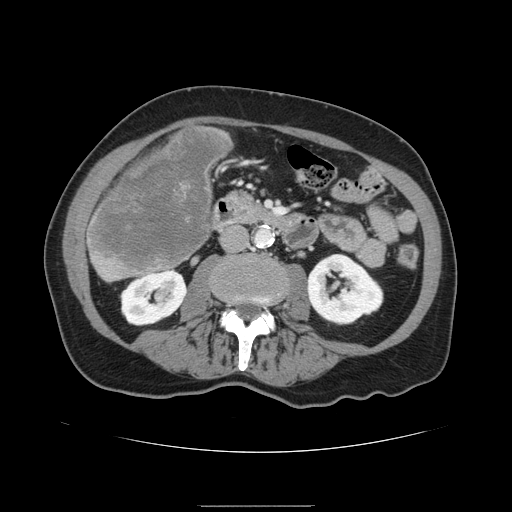 Computed tomography | 512x512 | Liver
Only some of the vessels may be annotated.
The liver tumor lies within [x1=91, y1=129, x2=228, y2=271].